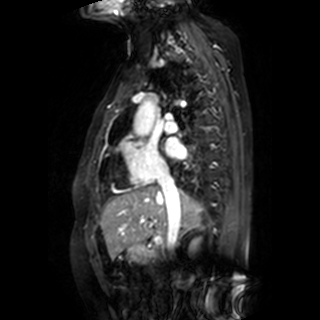
Heart; MR image
Left atrium: bbox=[164, 138, 185, 158].